Head
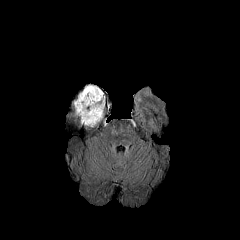
FLAIR magnetic resonance.
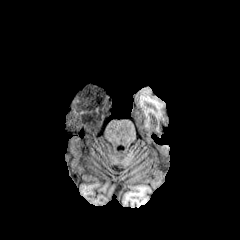
Same slice, T1-weighted MR image.
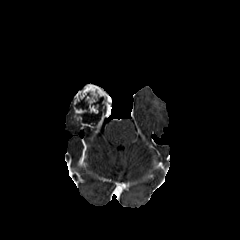
Post-contrast T1-weighted magnetic resonance of the same slice.
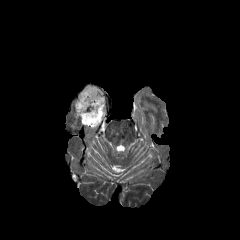
T2-weighted MR of the same slice.
The non-enhancing tumor core lies within left=67, top=93, right=106, bottom=126. The enhancing tumor is at left=74, top=83, right=111, bottom=132.